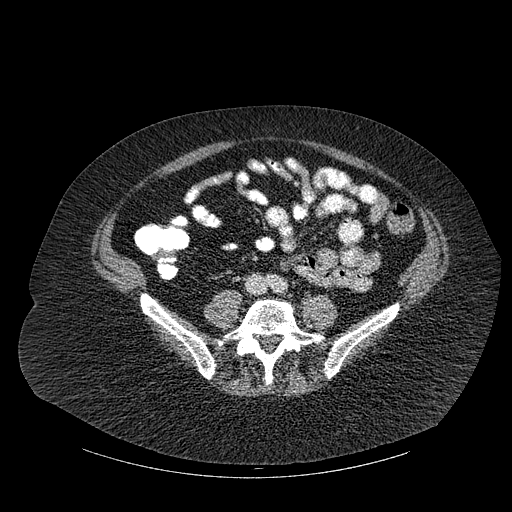 Image size 512x512, CT
Bone — 224,300,323,384; 140,294,215,379; 324,303,398,378.